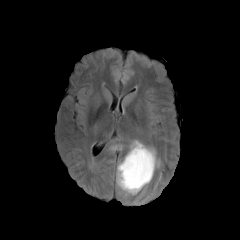
FLAIR MR.
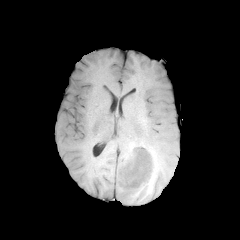
T1-weighted MR image.
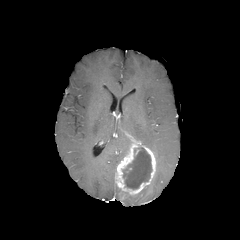
Post-contrast T1-weighted MRI.
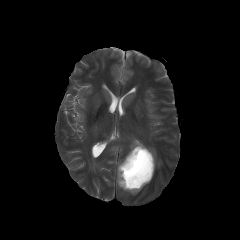
T2-weighted MRI.
Brain
non-enhancing tumor core: <box>122,147,151,188</box> | edema: <box>126,138,161,168</box> | enhancing tumor: <box>116,143,155,193</box>